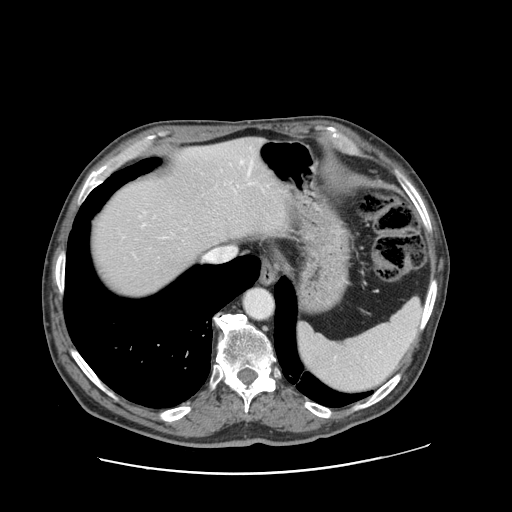

Liver | CT
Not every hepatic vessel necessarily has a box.
Annotated regions:
- hepatic vessel: bbox=[251, 160, 252, 162]; bbox=[241, 161, 243, 163]